CT slice; Image size 512x512
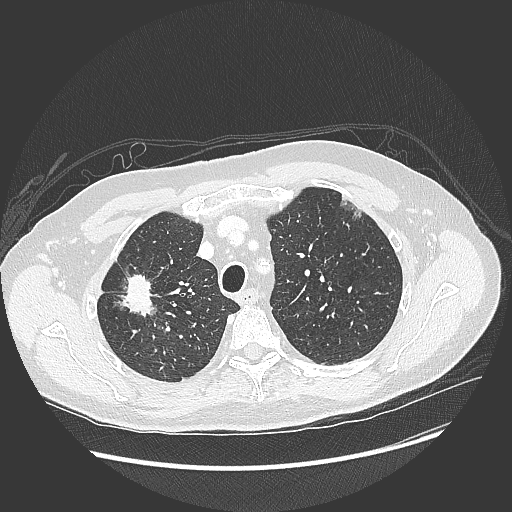 lung_tumor:
  - <bbox>112, 270, 156, 316</bbox>